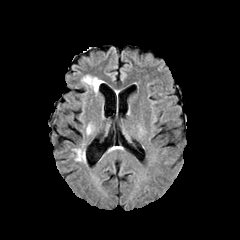
FLAIR MRI.
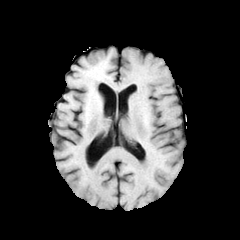
T1-weighted MR image of the same slice.
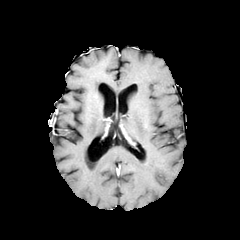
Post-contrast T1-weighted MRI.
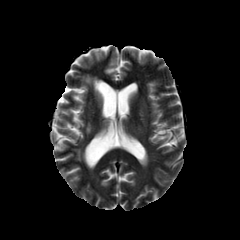
T2-weighted MR image.
Head | 240x240
Edema — region(74, 148, 85, 161); region(85, 123, 93, 134); region(81, 75, 103, 95).